Abdomen | Computed tomography | Slice 412/986 | Field of view 432x432 mm
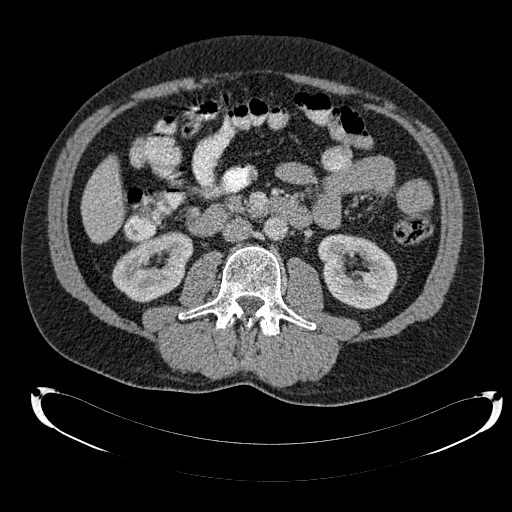 <segmentation>
  <kidney>319:234:396:308, 113:233:191:301</kidney>
  <liver>82:160:123:242</liver>
</segmentation>